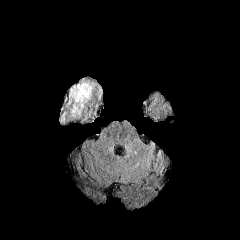
FLAIR MR.
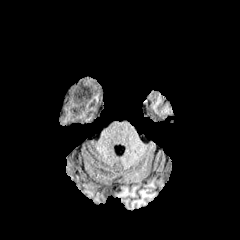
T1-weighted MR.
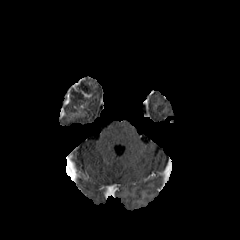
Post-contrast T1-weighted MR image of the same slice.
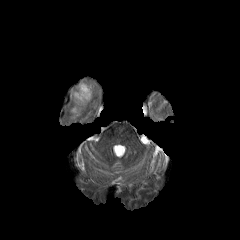
T2-weighted MRI of the same slice.
{
  "non-enhancing_tumor_core": [
    "box=[59, 76, 102, 125]"
  ]
}